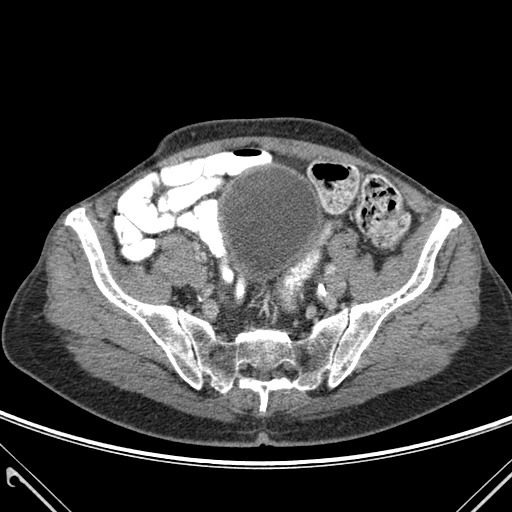
Computed tomography.
<segmentation>
  <bone><box>65,208,460,411</box></bone>
</segmentation>